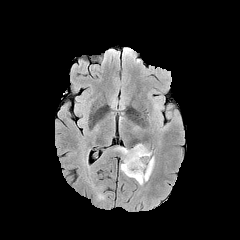
FLAIR MR.
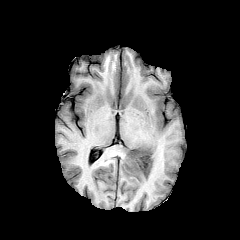
T1-weighted MR image of the same slice.
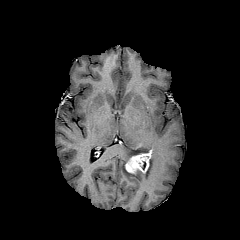
Same slice, post-contrast T1-weighted MR image.
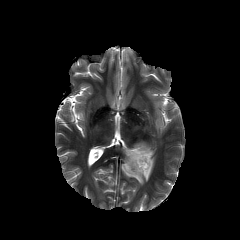
T2-weighted MR image.
Head | Image size 240x240
Annotated regions:
* edema: [113,143,154,184]
* enhancing tumor: [125,150,152,172]